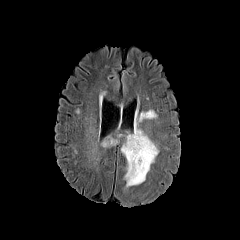
FLAIR magnetic resonance.
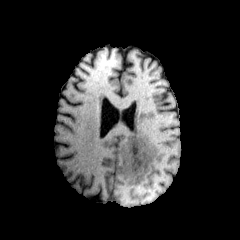
T1-weighted MR.
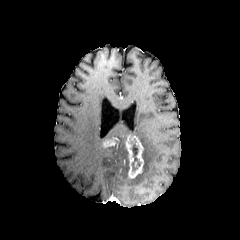
Same slice, post-contrast T1-weighted MRI.
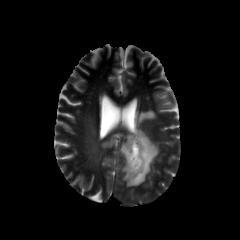
Same slice, T2-weighted MRI.
240x240
Non-enhancing tumor core — 131:144:138:170.
Edema — 120:143:127:159, 124:97:159:186.
Enhancing tumor — 125:134:144:178, 103:138:117:147.